FLAIR MR.
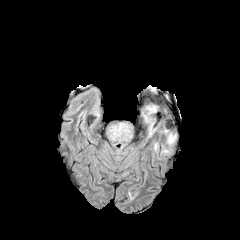
T1-weighted MR.
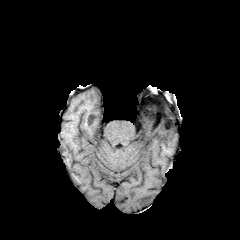
Post-contrast T1-weighted magnetic resonance.
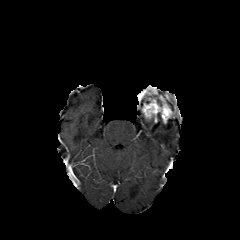
T2-weighted MRI.
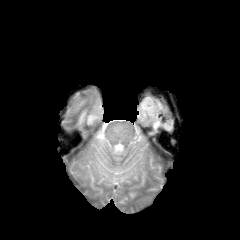
enhancing_tumor:
  - rect(142, 100, 167, 119)